Slice 457/722; Image size 512x512; Computed tomography
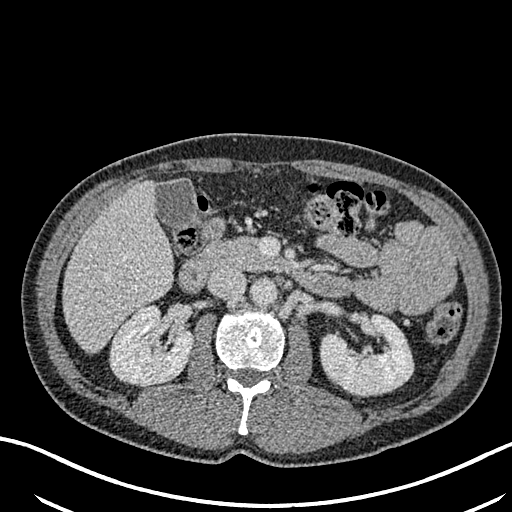

<segmentation>
  <kidney><bbox>111, 307, 192, 384</bbox>, <bbox>321, 315, 412, 394</bbox></kidney>
  <liver><bbox>65, 180, 173, 351</bbox></liver>
</segmentation>